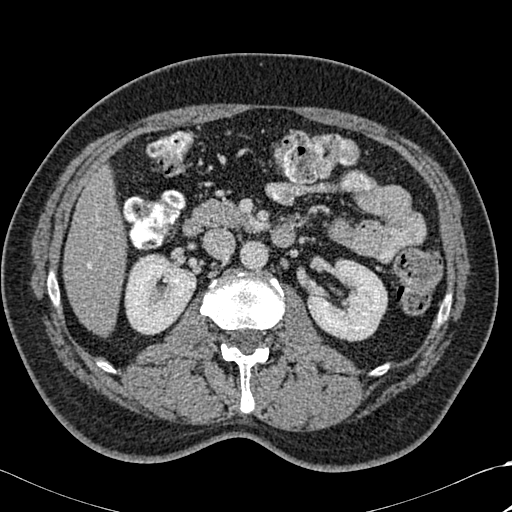 CT scan slice; 512x512; Liver
liver:
  - region(65, 173, 125, 333)
bone:
  - region(48, 277, 58, 304)
  - region(200, 272, 283, 332)
  - region(100, 362, 113, 371)
  - region(221, 343, 268, 412)
kidney:
  - region(308, 260, 386, 340)
  - region(125, 255, 195, 333)